Slice 406/841, CT scan slice, 512x512 px
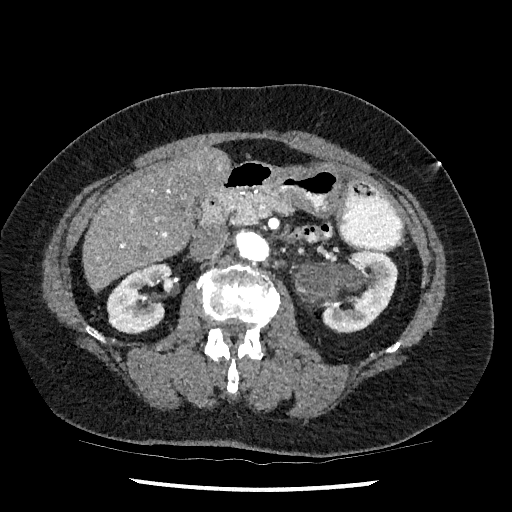
Segmented structures:
* kidney: [107,264,176,332], [323,251,396,331]
* liver: [82,148,229,291]